240x240; Brain
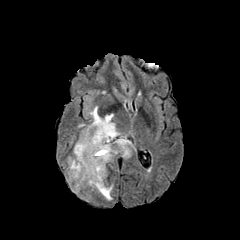
FLAIR magnetic resonance.
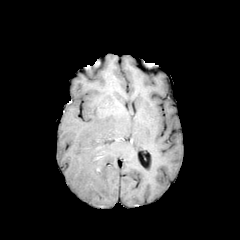
T1-weighted magnetic resonance.
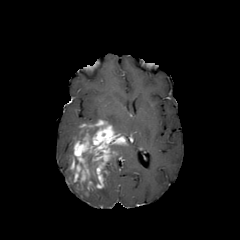
Post-contrast T1-weighted MR image of the same slice.
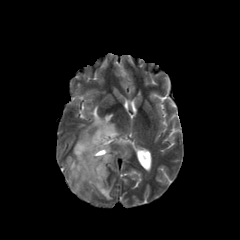
T2-weighted MRI.
edema:
  - x1=71 y1=182 x2=82 y2=193
  - x1=79 y1=128 x2=88 y2=139
  - x1=66 y1=156 x2=73 y2=185
  - x1=90 y1=180 x2=113 y2=200
  - x1=86 y1=106 x2=120 y2=132
  - x1=118 y1=146 x2=130 y2=157
non-enhancing_tumor_core:
  - x1=110 y1=145 x2=120 y2=151
  - x1=88 y1=127 x2=98 y2=137
  - x1=82 y1=154 x2=99 y2=185
enhancing_tumor:
  - x1=70 y1=119 x2=128 y2=188